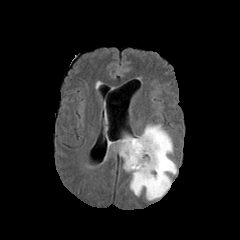
FLAIR MR image.
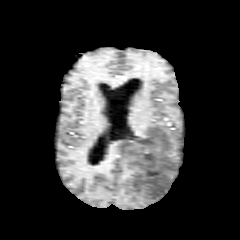
T1-weighted MR image.
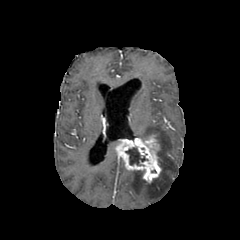
Post-contrast T1-weighted MR image.
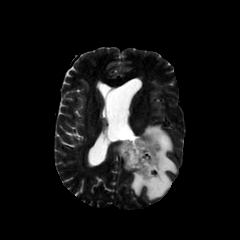
T2-weighted MRI of the same slice.
Brain
<segmentation>
  <enhancing_tumor>(116,134,161,182)</enhancing_tumor>
  <edema>(130,124,177,201)</edema>
  <non-enhancing_tumor_core>(126,148,145,164), (137,171,158,185)</non-enhancing_tumor_core>
</segmentation>